Thorax; Field of view 351 mm wide, 1.00 mm slice spacing; Computed tomography
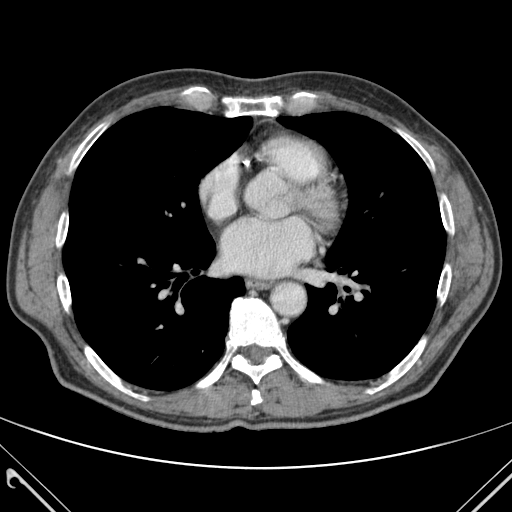

<segmentation>
  <lung>[x1=279, y1=112, x2=445, y2=380], [x1=62, y1=107, x2=252, y2=390]</lung>
  <bone>[x1=197, y1=298, x2=321, y2=387], [x1=70, y1=123, x2=109, y2=168], [x1=56, y1=213, x2=68, y2=257], [x1=221, y1=92, x2=317, y2=116], [x1=440, y1=195, x2=453, y2=233], [x1=399, y1=131, x2=433, y2=168], [x1=57, y1=259, x2=70, y2=310], [x1=183, y1=87, x2=217, y2=98], [x1=232, y1=355, x2=281, y2=383], [x1=437, y1=265, x2=451, y2=303], [x1=368, y1=339, x2=425, y2=393], [x1=85, y1=347, x2=146, y2=400], [x1=251, y1=390, x2=261, y2=404]</bone>
</segmentation>